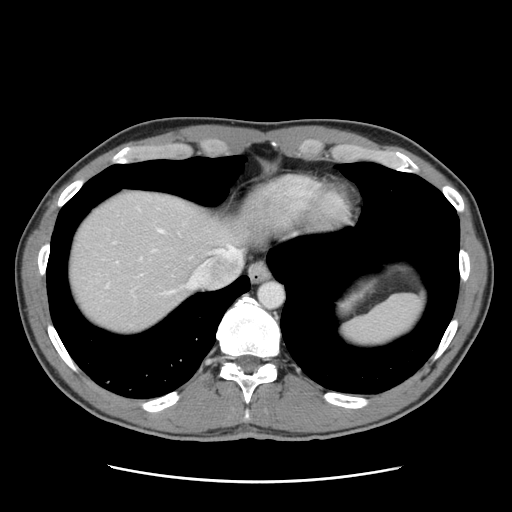
CT, 512x512

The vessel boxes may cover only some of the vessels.
Hepatic vessel at 186,275,193,286; 217,249,222,251; 152,249,155,251; 164,290,173,292; 115,261,117,263; 159,229,162,232; 228,246,232,251.